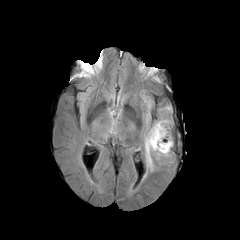
FLAIR magnetic resonance.
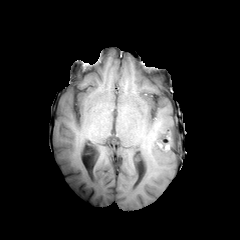
T1-weighted MRI.
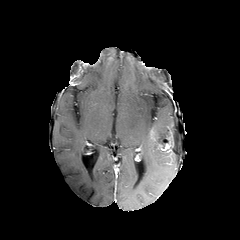
Post-contrast T1-weighted magnetic resonance of the same slice.
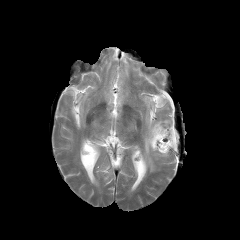
Same slice, T2-weighted magnetic resonance.
enhancing_tumor:
  - (left=159, top=135, right=173, bottom=152)
non-enhancing_tumor_core:
  - (left=157, top=137, right=169, bottom=149)
edema:
  - (left=106, top=106, right=118, bottom=137)
  - (left=143, top=100, right=171, bottom=171)
  - (left=107, top=88, right=124, bottom=105)